Head, Slice index 115
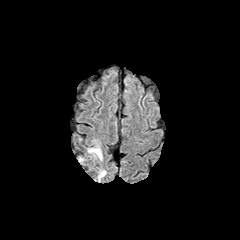
FLAIR magnetic resonance.
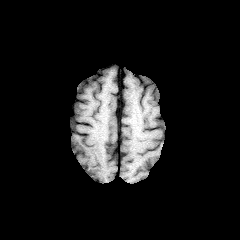
T1-weighted magnetic resonance of the same slice.
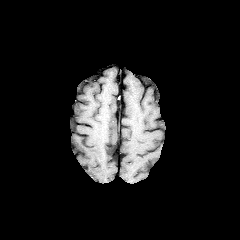
Post-contrast T1-weighted magnetic resonance.
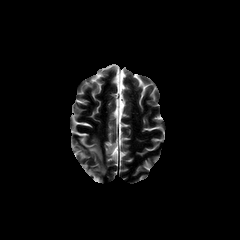
T2-weighted MR image.
edema: x1=78, y1=138, x2=106, y2=180